CT scan slice. Slice 26 of 41. 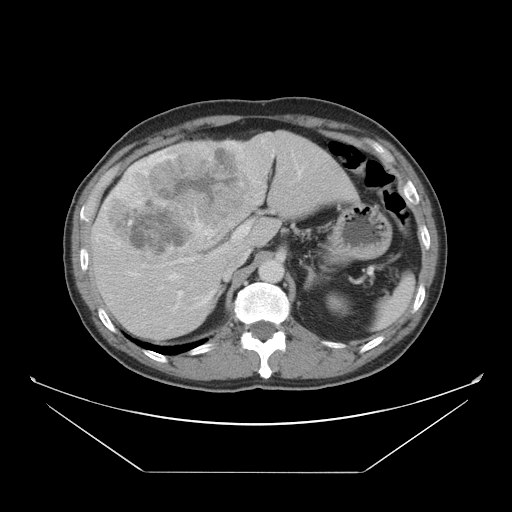 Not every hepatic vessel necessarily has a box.
<segmentation>
  <liver_tumor>bbox(108, 148, 251, 255)</liver_tumor>
  <hepatic_vessel>bbox(295, 164, 302, 179); bbox(191, 258, 193, 259); bbox(200, 291, 213, 304); bbox(178, 290, 182, 298); bbox(193, 224, 203, 233); bbox(125, 271, 138, 276); bbox(202, 228, 212, 236); bbox(171, 259, 186, 263); bbox(233, 221, 251, 239); bbox(169, 273, 183, 279)</hepatic_vessel>
</segmentation>